FLAIR MR.
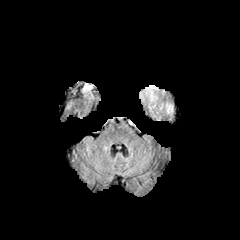
T1-weighted magnetic resonance.
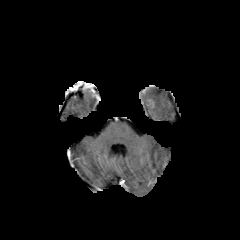
Post-contrast T1-weighted MRI.
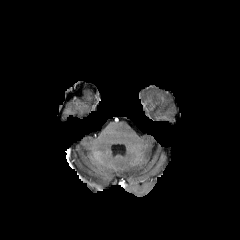
T2-weighted MR.
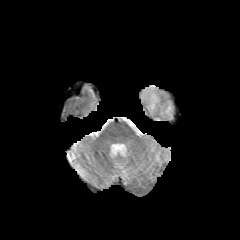
Head.
{"edema": ["left=145, top=85, right=172, bottom=115"]}